CT image.

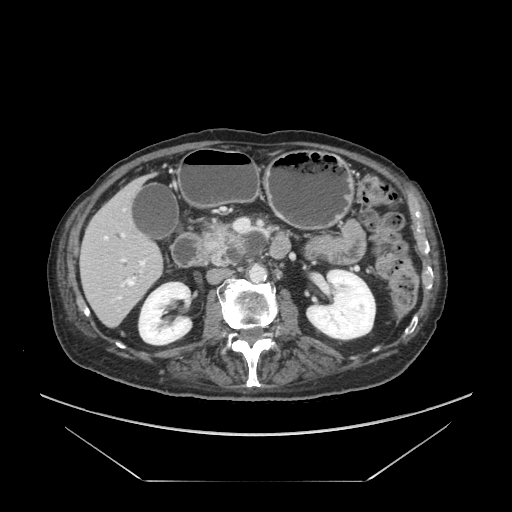
pancreas:
  - 204:226:247:265
pancreatic_tumor:
  - 207:235:224:252